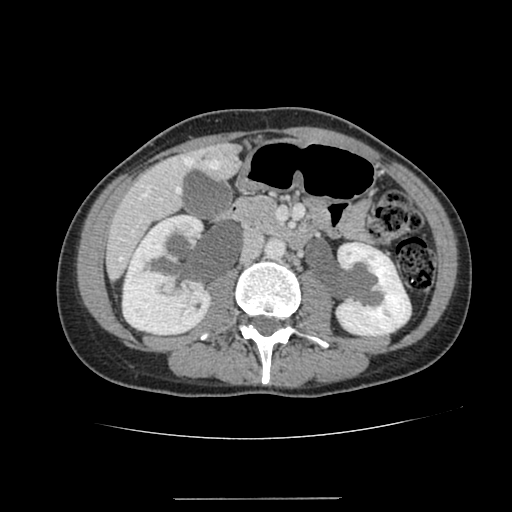 Computed tomography | 512x512
kidney:
  - [123,215,209,334]
  - [337,243,410,335]
liver:
  - [107,143,240,278]